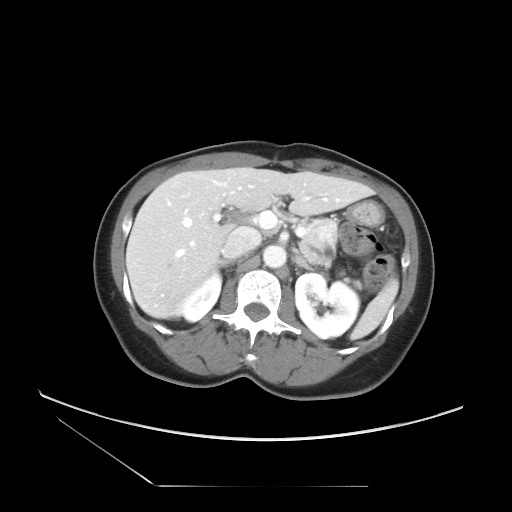 CT slice. - pancreas: left=300, top=235, right=335, bottom=267
- pancreatic tumor: left=305, top=219, right=337, bottom=252